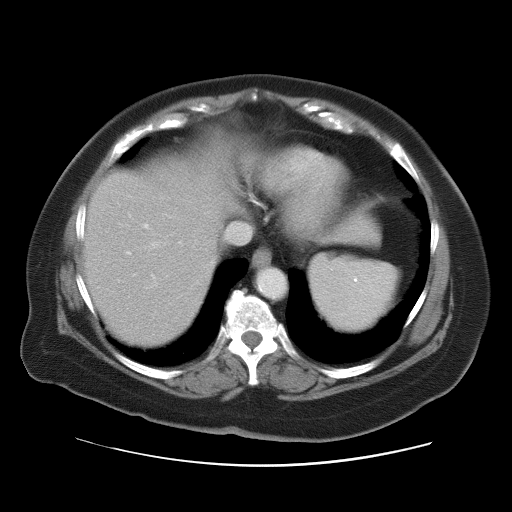

CT slice

Spleen = left=308, top=256, right=397, bottom=333.